Slice 229/537; CT scan slice; Field of view 496x496 mm

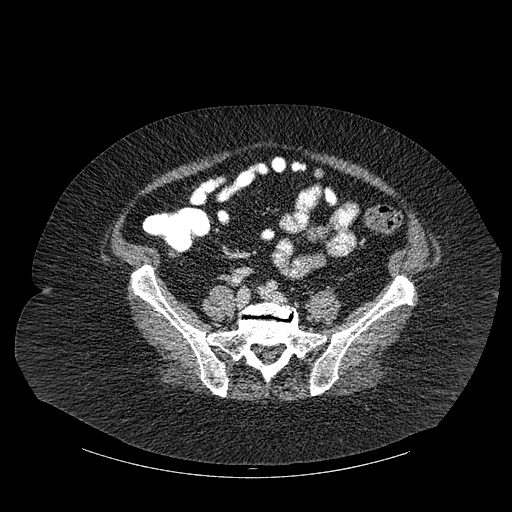

{"bone": ["(131,264,326,396)", "(310,276,413,395)"]}